Image width 378 mm | CT slice | Slice index 304

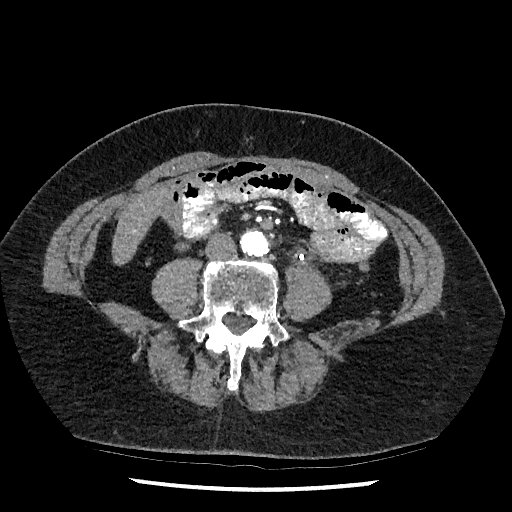
Liver: box(112, 187, 167, 263).